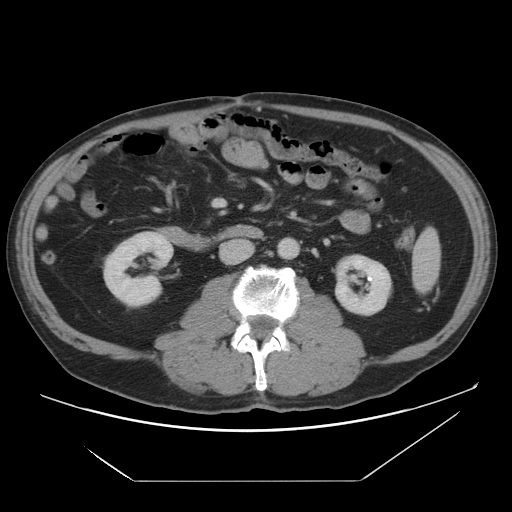 CT scan slice
Kidney at rect(336, 256, 390, 314); rect(104, 232, 172, 304).